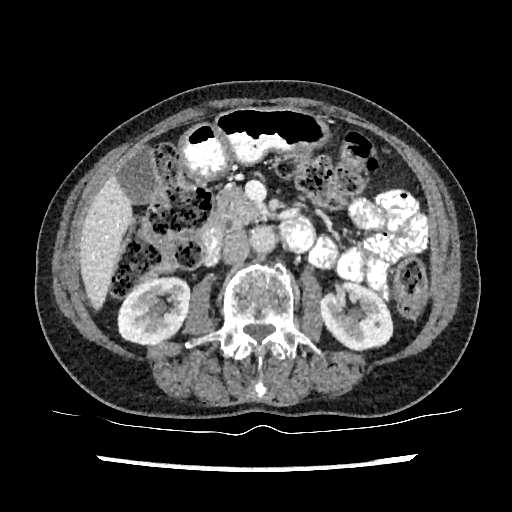
CT scan slice. Image size 512x512.

Liver: bounding box [x1=80, y1=180, x2=132, y2=308].
Kidney: bounding box [x1=119, y1=279, x2=189, y2=345], [x1=321, y1=284, x2=391, y2=349].